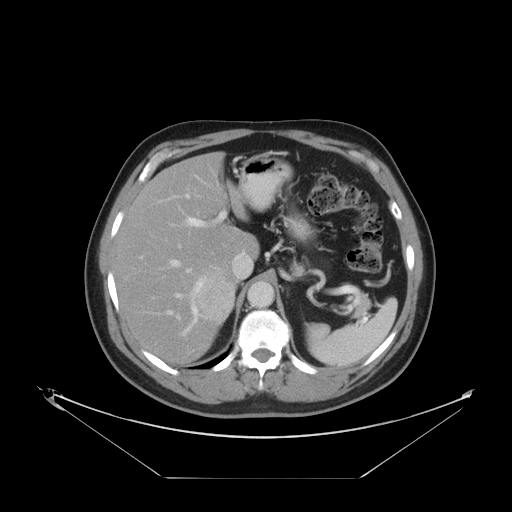

CT; Abdomen; Image size 512x512
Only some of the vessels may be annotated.
10 hepatic vessel regions are bounded by x1=186, y1=269, x2=190, y2=272; x1=183, y1=304, x2=198, y2=335; x1=171, y1=260, x2=178, y2=265; x1=217, y1=213, x2=223, y2=220; x1=176, y1=294, x2=182, y2=297; x1=186, y1=195, x2=188, y2=197; x1=187, y1=217, x2=204, y2=227; x1=177, y1=316, x2=179, y2=318; x1=167, y1=311, x2=171, y2=314; x1=193, y1=277, x2=205, y2=294. The liver tumor appears at x1=194, y1=276, x2=235, y2=322.